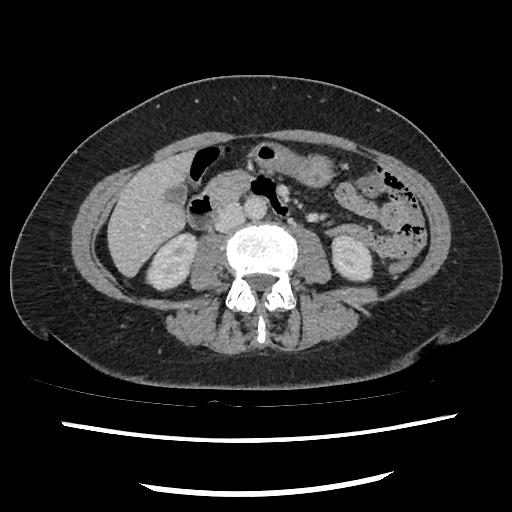
Image size 512x512; Abdomen; CT
Segmented structures:
* pancreas: 209,170,251,202